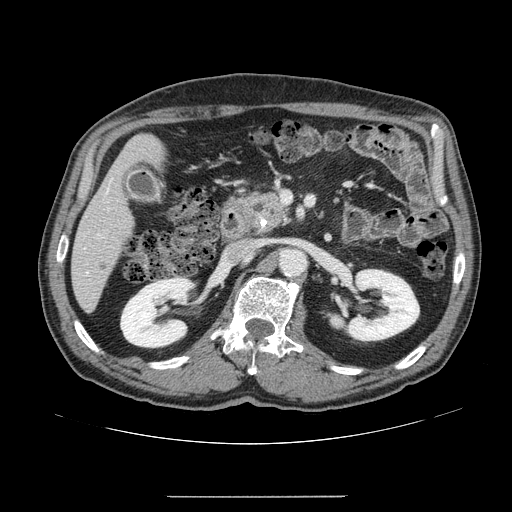
CT scan slice; Image size 512x512; Abdomen

The pancreas appears at 237 188 287 237.